Slice 438 of 986. CT scan slice. Abdomen. 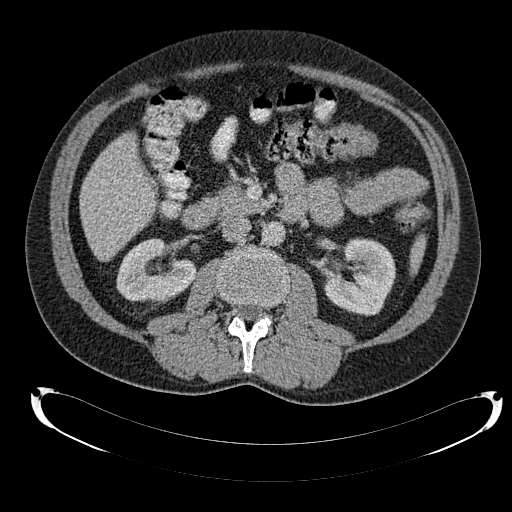 <segmentation>
  <liver>[x1=80, y1=134, x2=154, y2=260]</liver>
  <kidney>[x1=117, y1=239, x2=195, y2=300], [x1=323, y1=239, x2=394, y2=314]</kidney>
</segmentation>